Slice 140/836 | CT image
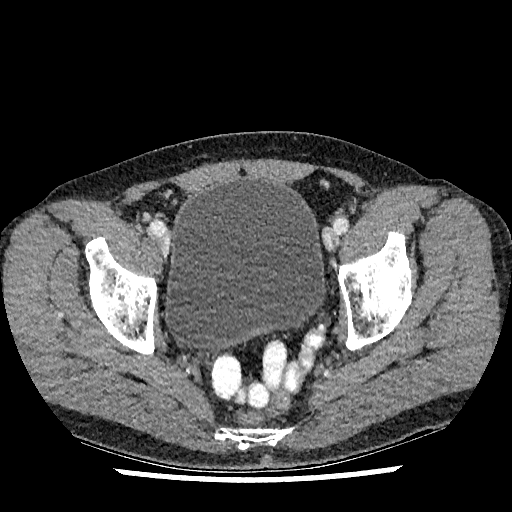

{"urinary_bladder": ["166:178:325:353"]}